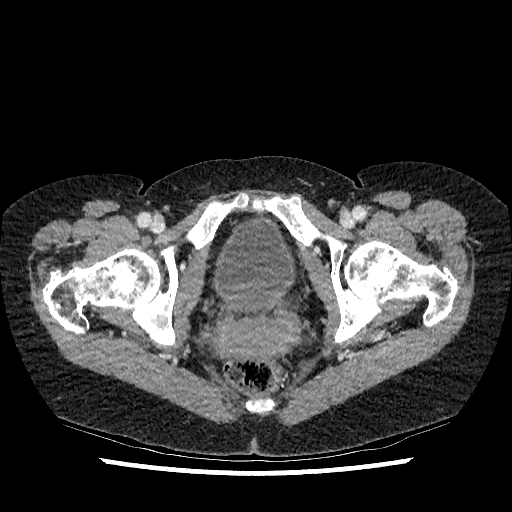 CT scan slice | 512x512 px

* urinary bladder: (212,213,297,298)